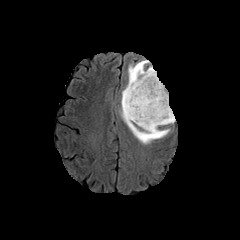
FLAIR MR image.
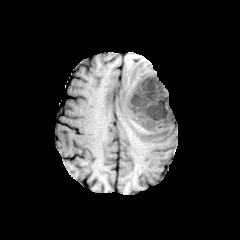
Same slice, T1-weighted MRI.
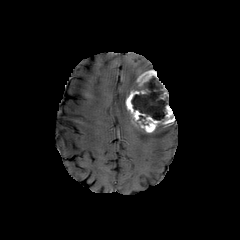
Post-contrast T1-weighted MRI.
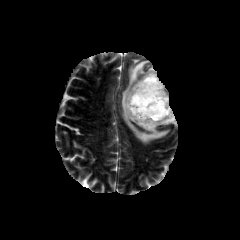
T2-weighted MR.
240x240 px.
non-enhancing_tumor_core:
  - 131,76,168,120
edema:
  - 118,59,171,145
enhancing_tumor:
  - 125,89,175,133
  - 137,70,168,100